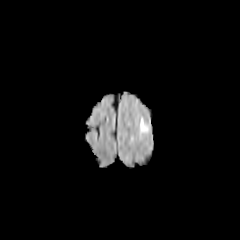
FLAIR MR.
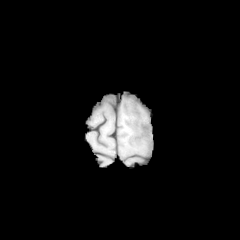
T1-weighted MR of the same slice.
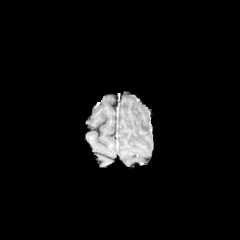
Post-contrast T1-weighted magnetic resonance of the same slice.
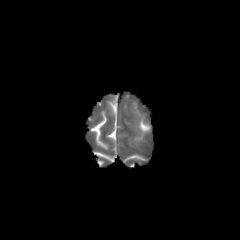
T2-weighted magnetic resonance.
Head
edema:
  - box(140, 121, 150, 130)